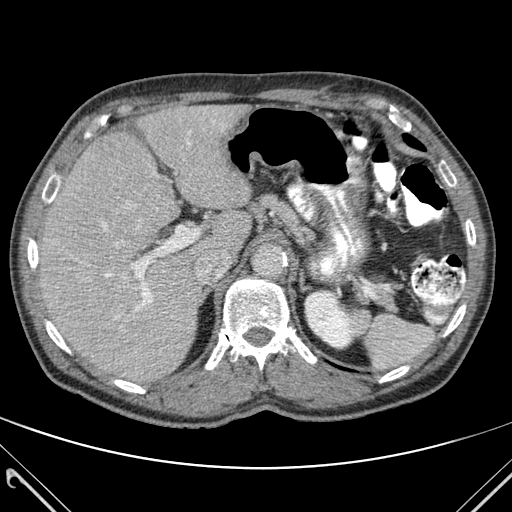

Computed tomography. Image size 512x512. 2 liver regions are located at region(138, 105, 251, 207); region(40, 132, 249, 384). The kidney is located at region(305, 291, 359, 346). 9 bone regions are located at region(115, 380, 144, 393); region(28, 238, 37, 267); region(205, 279, 316, 369); region(379, 366, 408, 382); region(46, 321, 69, 352); region(444, 305, 465, 335); region(42, 172, 58, 204); region(466, 220, 475, 244); region(440, 161, 456, 186). The lung is at region(403, 134, 423, 149).